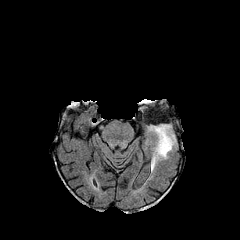
FLAIR MR.
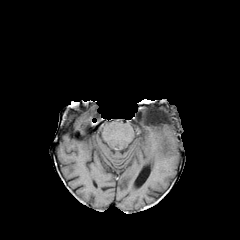
Same slice, T1-weighted magnetic resonance.
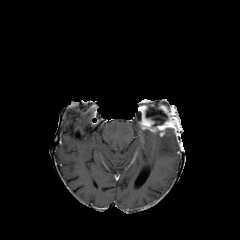
Post-contrast T1-weighted magnetic resonance.
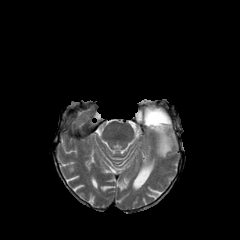
T2-weighted magnetic resonance of the same slice.
Brain
<segmentation>
  <enhancing_tumor>(left=142, top=117, right=172, bottom=136)</enhancing_tumor>
  <non-enhancing_tumor_core>(left=140, top=102, right=179, bottom=135)</non-enhancing_tumor_core>
  <edema>(left=148, top=132, right=177, bottom=172)</edema>
</segmentation>